Slice 97/155 | 240x240
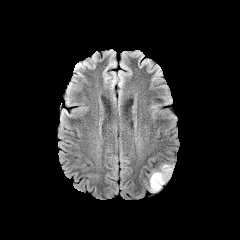
FLAIR MRI.
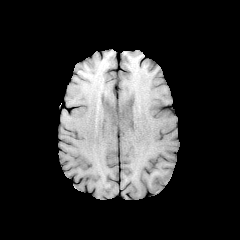
T1-weighted MR.
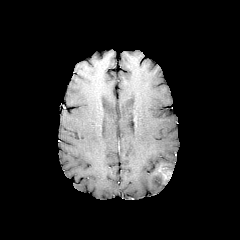
Post-contrast T1-weighted MR of the same slice.
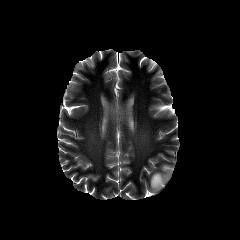
Same slice, T2-weighted MR.
Edema — <box>149,164,174,192</box>.